Image size 240x240; Field of view 240x240 mm
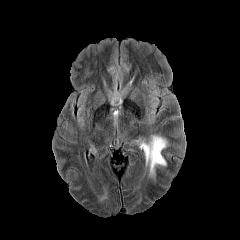
FLAIR MR.
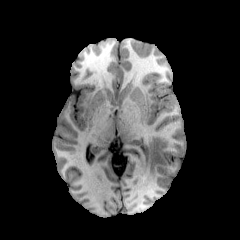
Same slice, T1-weighted MR.
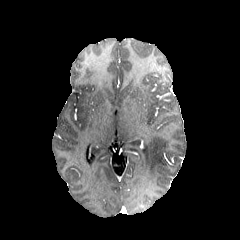
Same slice, post-contrast T1-weighted MRI.
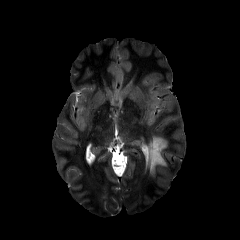
T2-weighted MRI.
The edema is located at box(143, 135, 167, 180).